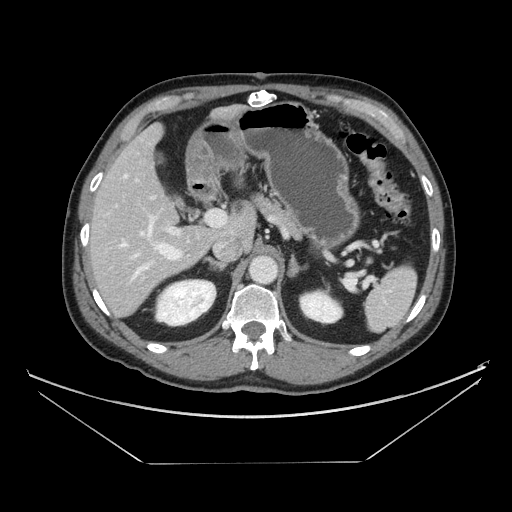 CT image
Pancreas — x1=365 y1=256 x2=374 y2=264, x1=251 y1=192 x2=302 y2=240.